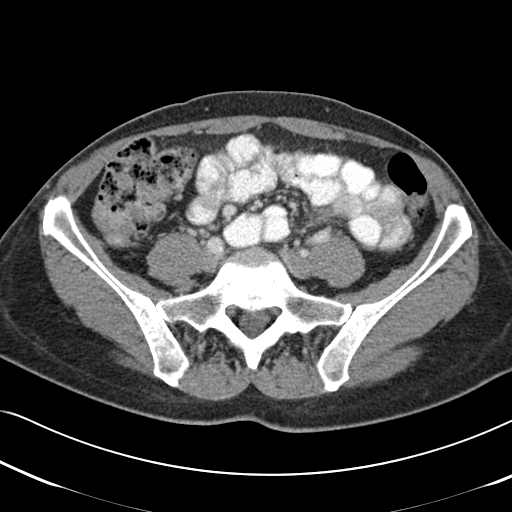
CT. Image size 512x512. Annotated regions:
* colon tumor: 91,181,170,245